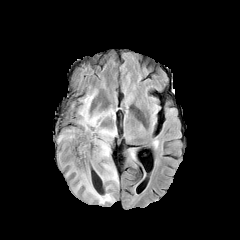
FLAIR magnetic resonance.
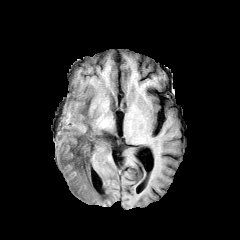
T1-weighted MRI.
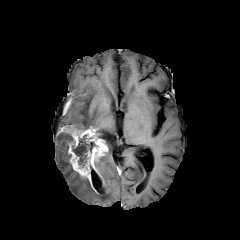
Same slice, post-contrast T1-weighted magnetic resonance.
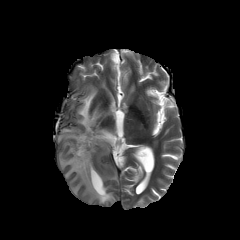
Same slice, T2-weighted magnetic resonance.
non-enhancing tumor core: x1=68, y1=135, x2=97, y2=167; x1=96, y1=130, x2=110, y2=141; x1=91, y1=153, x2=100, y2=163 | edema: x1=58, y1=132, x2=71, y2=142; x1=77, y1=89, x2=118, y2=186; x1=62, y1=142, x2=114, y2=203 | enhancing tumor: x1=62, y1=128, x2=107, y2=157; x1=68, y1=143, x2=98, y2=188